Slice 310 of 536; Field of view 700x700 mm; CT slice 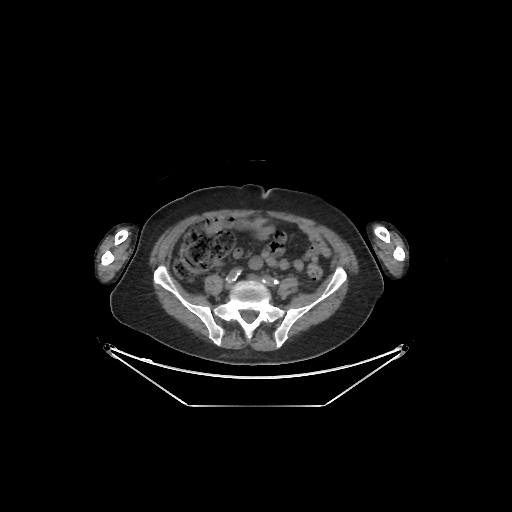
Bone: bounding box 213,267,346,347; 393,246,404,260; 374,226,389,242; 154,266,223,345; 101,251,114,265; 114,229,127,244.